FLAIR MR.
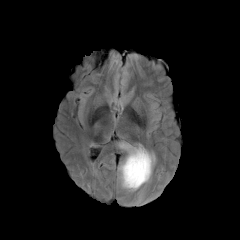
T1-weighted magnetic resonance.
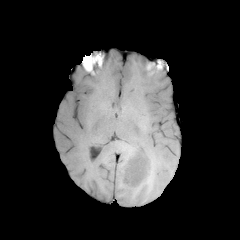
Post-contrast T1-weighted MR.
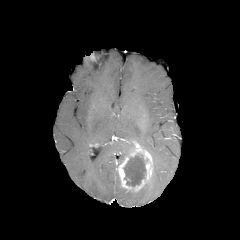
T2-weighted MR image.
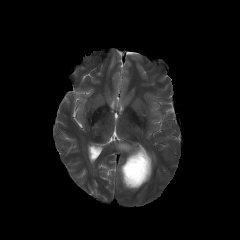
Non-enhancing tumor core: bounding box 124:154:146:186.
Enhancing tumor: bounding box 118:148:152:190.
Edema: bounding box 125:144:137:154.